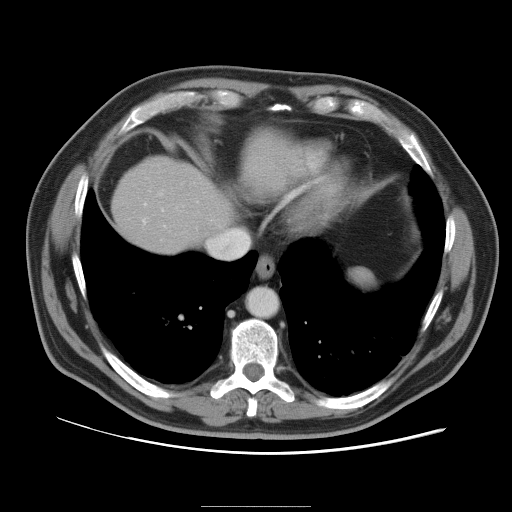
CT slice

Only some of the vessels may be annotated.
Hepatic vessel at box(143, 218, 146, 224); box(162, 209, 163, 210); box(159, 191, 162, 194).